Slice index 82, Image width 240 mm, Brain, 240x240
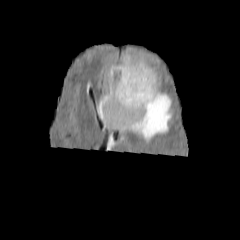
FLAIR MR.
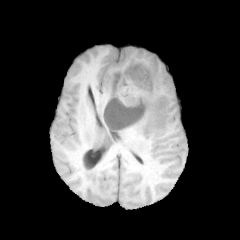
Same slice, T1-weighted MR.
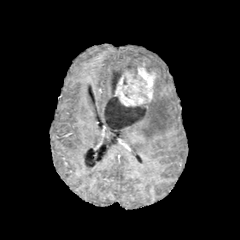
Same slice, post-contrast T1-weighted MR.
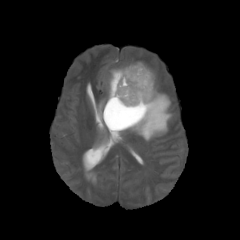
Same slice, T2-weighted magnetic resonance.
enhancing tumor: 115, 63, 156, 105 | non-enhancing tumor core: 104, 64, 148, 129 | edema: 127, 61, 146, 65; 109, 86, 172, 140; 98, 98, 105, 120